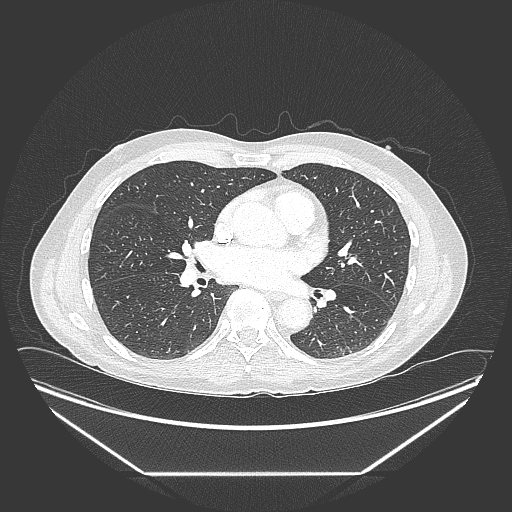
Lung | Computed tomography
The lung tumor is bounded by x1=342, y1=346, x2=352, y2=355.